MRI slice | 37x52 | Medial temporal lobe | Field of view 37 mm wide, 1.00 mm slice spacing | Slice 13/32 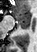

• anterior hippocampus: bbox=[15, 12, 29, 21]
• posterior hippocampus: bbox=[17, 22, 29, 29]